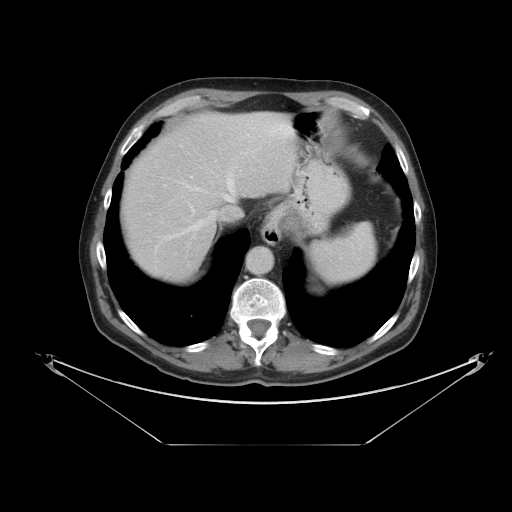
512x512 px | CT image
The spleen lies within l=310, t=223, r=377, b=286.